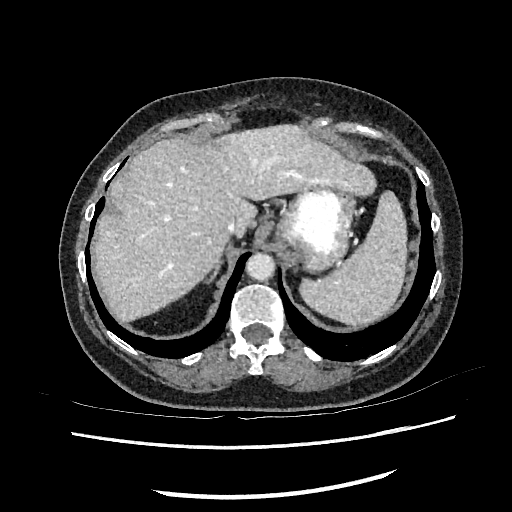 Abdomen. 512x512. CT.
<segmentation>
  <liver>rect(94, 124, 374, 320)</liver>
</segmentation>